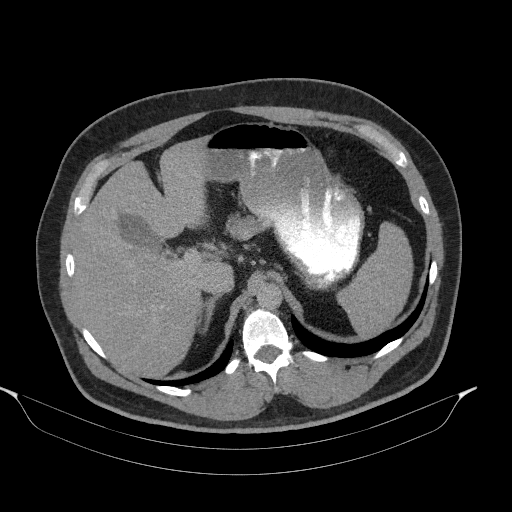 CT slice

Annotated regions:
- pancreas: [227, 214, 267, 236]